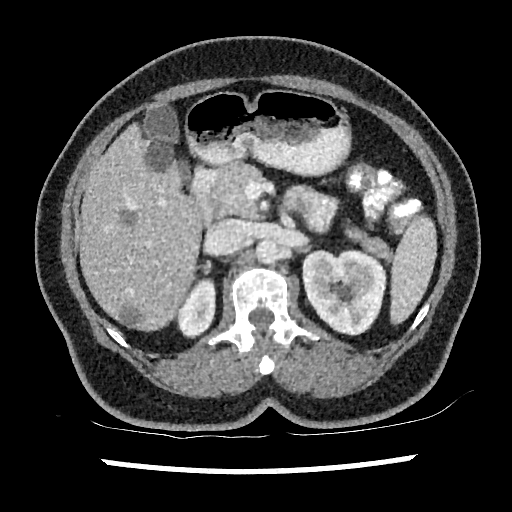 Liver. 512x512 px. Computed tomography.
{"focal_liver_lesion": ["120, 210, 137, 224", "119, 303, 143, 324", "147, 142, 172, 171"], "liver": ["80, 125, 199, 328"], "kidney": ["179, 281, 214, 335", "298, 251, 385, 334"]}